Brain | Slice 81/155 | Image width 240 mm
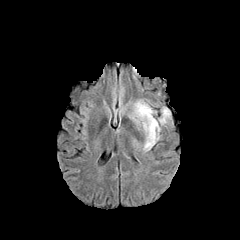
FLAIR magnetic resonance.
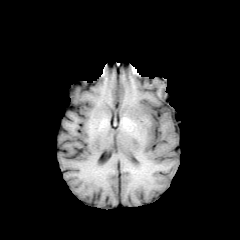
T1-weighted magnetic resonance of the same slice.
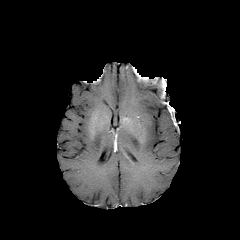
Post-contrast T1-weighted magnetic resonance.
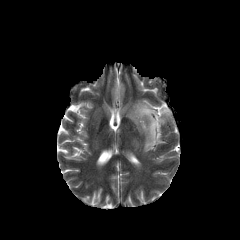
T2-weighted MR image.
Annotated regions:
• edema: 158, 106, 171, 126; 127, 99, 161, 152